Head. 240x240 px.
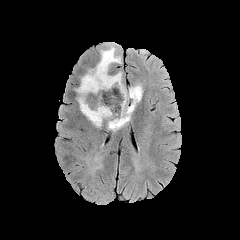
FLAIR magnetic resonance.
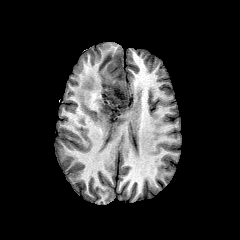
T1-weighted magnetic resonance of the same slice.
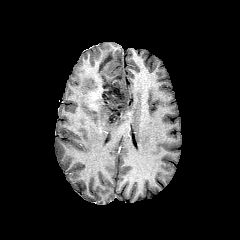
Post-contrast T1-weighted MRI of the same slice.
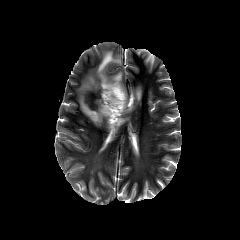
Same slice, T2-weighted MR image.
The non-enhancing tumor core lies within bbox=[99, 83, 127, 122]. The edema is bounded by bbox=[77, 43, 142, 134].